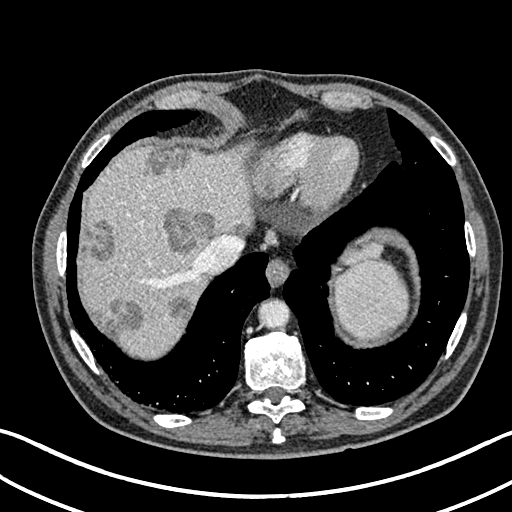 CT; 512x512

Findings:
- focal liver lesion: [146,149,189,174], [164,208,213,254], [109,301,143,328], [168,297,191,321], [237,226,246,234], [80,219,116,260]
- liver: [347,243,382,264], [80,144,254,357]